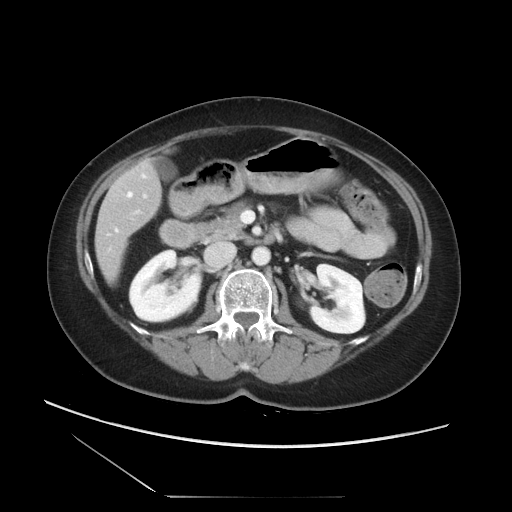
CT slice. Abdomen.

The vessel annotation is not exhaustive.
Hepatic vessel: [142, 174, 145, 178], [144, 195, 146, 197], [127, 192, 132, 197], [135, 211, 139, 213], [115, 229, 117, 232].